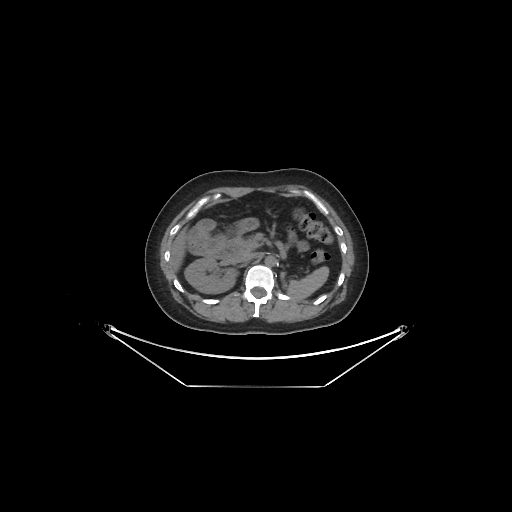 Computed tomography | Liver
The liver lies within [169,228,187,274]. The kidney lies within [185,256,235,293].